CT, Abdomen, Slice index 30

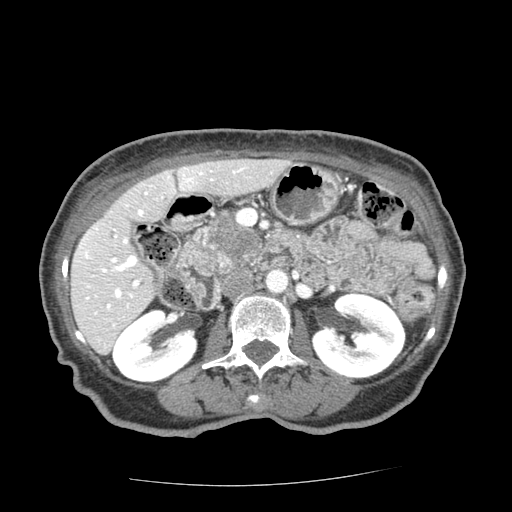

Pancreas at 192 223 239 276, 245 239 261 262.
Pancreatic tumor at 209 212 259 265.